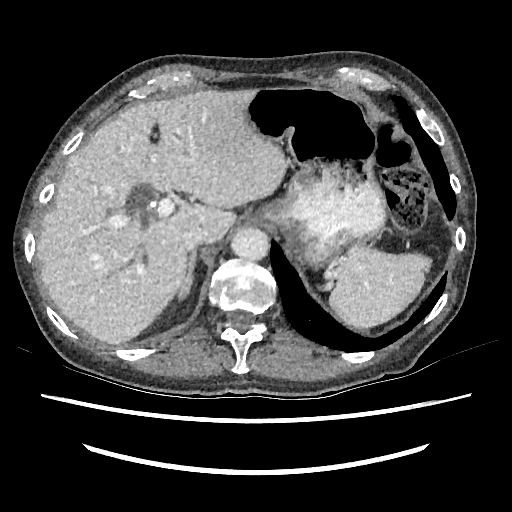 Liver; CT
Segmented structures:
• liver: l=36, t=89, r=283, b=342